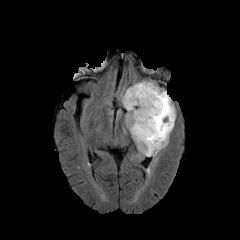
FLAIR MR image.
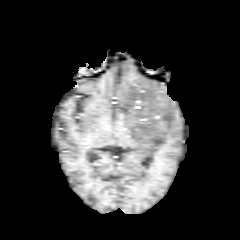
T1-weighted magnetic resonance of the same slice.
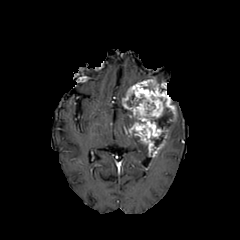
Post-contrast T1-weighted magnetic resonance.
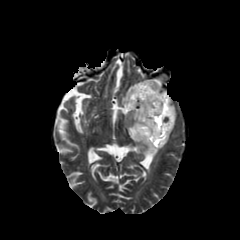
Same slice, T2-weighted MRI.
240x240
- non-enhancing tumor core: box(152, 107, 172, 129); box(150, 133, 164, 146); box(143, 82, 154, 90); box(127, 95, 145, 107)
- edema: box(124, 109, 176, 163); box(118, 80, 144, 105)
- enhancing tumor: box(123, 80, 175, 154)